FLAIR MRI.
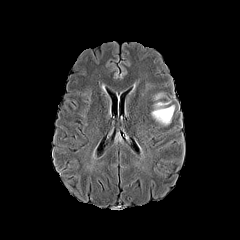
T1-weighted MRI.
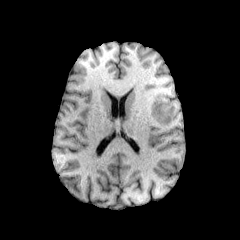
Post-contrast T1-weighted MR.
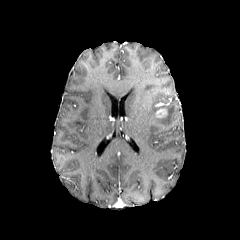
T2-weighted MR.
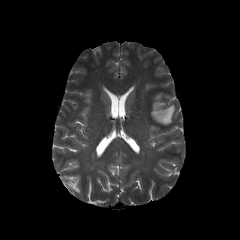
Brain
The enhancing tumor is at [156, 109, 168, 118]. 2 edema regions are located at [152, 92, 165, 100], [150, 104, 175, 126].